CT scan slice; Abdomen; Field of view 421x421 mm 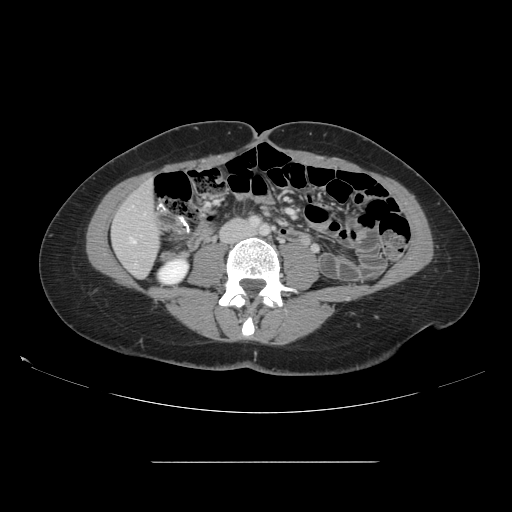 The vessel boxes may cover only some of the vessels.
hepatic vessel: 129,238,135,243